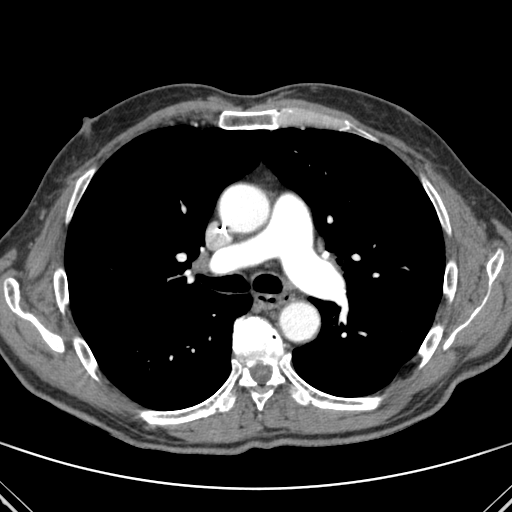

CT | 512x512

Lung = {"x1": 64, "y1": 125, "x2": 444, "y2": 410}.
Bone = {"x1": 219, "y1": 109, "x2": 292, "y2": 129}, {"x1": 443, "y1": 297, "x2": 487, "y2": 349}, {"x1": 54, "y1": 268, "x2": 68, "y2": 313}, {"x1": 486, "y1": 250, "x2": 503, "y2": 285}, {"x1": 332, "y1": 120, "x2": 350, "y2": 129}, {"x1": 419, "y1": 325, "x2": 442, "y2": 367}, {"x1": 4, "y1": 278, "x2": 64, "y2": 352}, {"x1": 74, "y1": 337, "x2": 98, "y2": 380}, {"x1": 66, "y1": 169, "x2": 93, "y2": 221}, {"x1": 443, "y1": 261, "x2": 457, "y2": 301}, {"x1": 422, "y1": 178, "x2": 450, "y2": 233}, {"x1": 140, "y1": 316, "x2": 381, "y2": 424}.